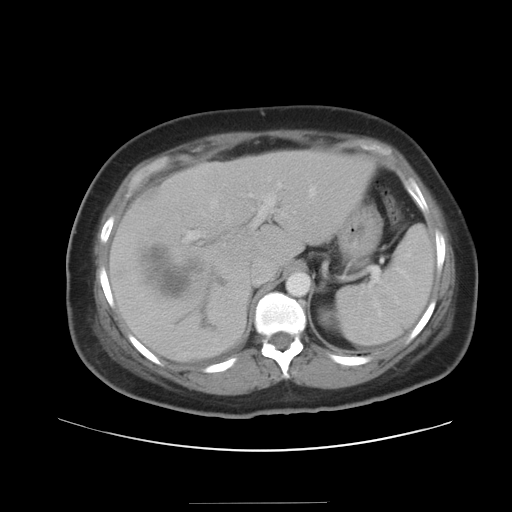 CT, Liver
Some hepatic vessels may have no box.
Liver tumor at 143,242,193,296.
Hepatic vessel at 253,192,275,226; 211,199,216,208; 257,280,260,281; 184,231,200,241.